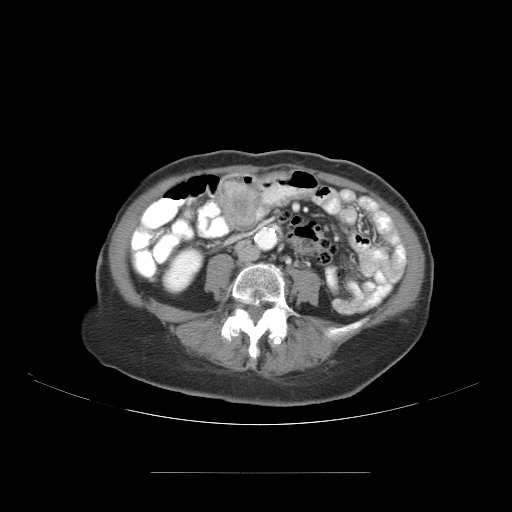

Computed tomography
• colon tumor: {"x1": 223, "y1": 171, "x2": 305, "y2": 227}